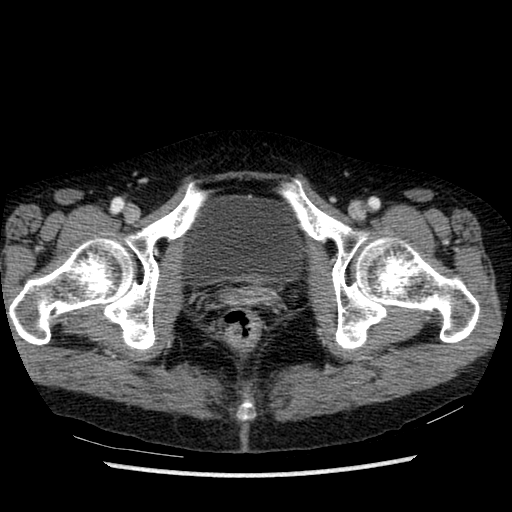
CT slice

The urinary bladder lies within 180, 194, 310, 289.